512x512 px; Slice 90 of 761; Lower abdomen; CT scan slice
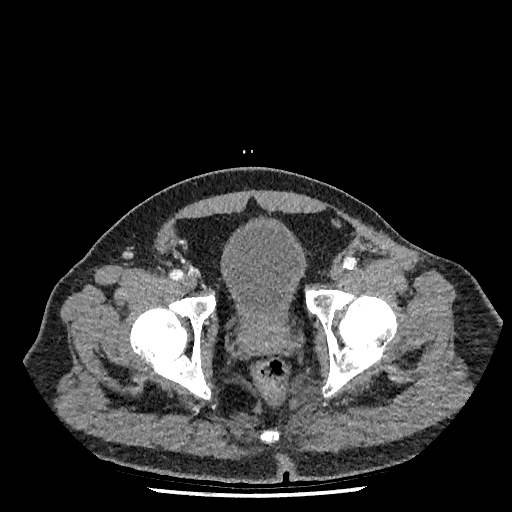 Segmented structures:
- urinary bladder: rect(220, 221, 307, 324)